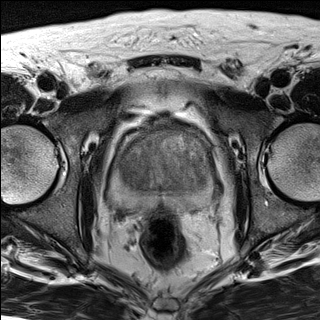
T2-weighted MRI.
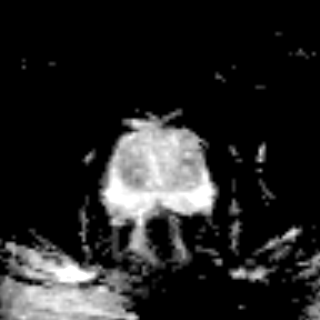
Same slice, ADC MRI.
Pelvis
prostate_peripheral_zone:
  - rect(108, 139, 213, 210)
prostate_transition_zone:
  - rect(119, 130, 209, 193)